FLAIR magnetic resonance.
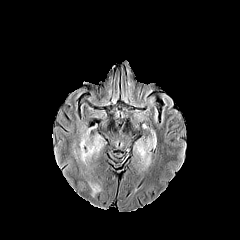
T1-weighted magnetic resonance.
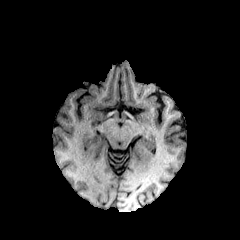
Post-contrast T1-weighted MRI.
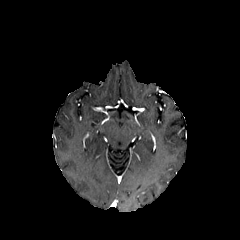
T2-weighted MR.
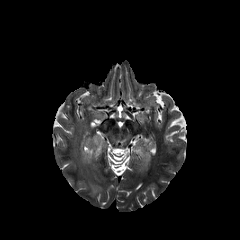
Findings:
* edema: x1=134 y1=137 x2=153 y2=164